Field of view 240x240 mm | Slice 86/155
FLAIR MR.
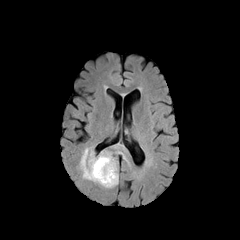
T1-weighted MRI.
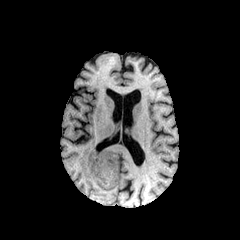
Post-contrast T1-weighted MR.
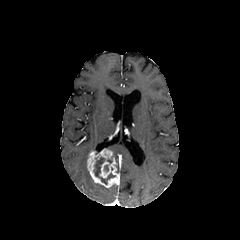
T2-weighted MR image.
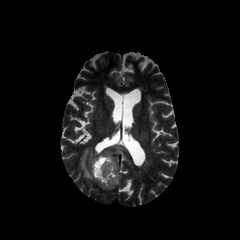
2 edema regions are bounded by (79, 145, 94, 181), (113, 145, 130, 166). 2 non-enhancing tumor core regions are located at (101, 172, 114, 184), (94, 156, 105, 178). The enhancing tumor appears at (87, 149, 120, 187).